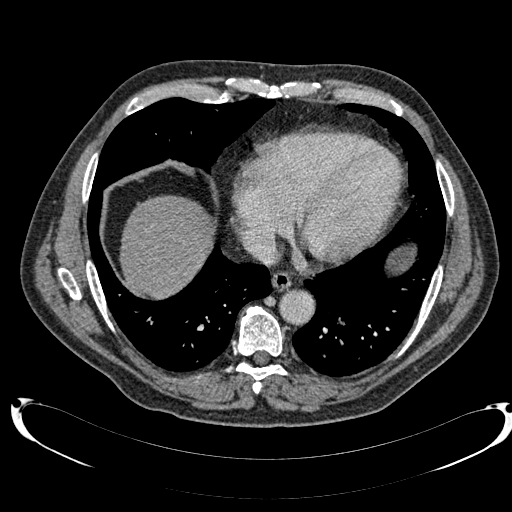

Abdomen; CT slice; 512x512 px
liver: (120, 196, 213, 296)